Abdomen | CT scan slice | Slice index 261

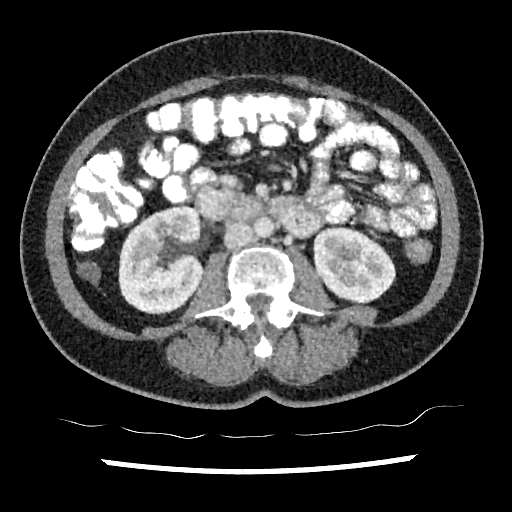 {
  "kidney": [
    "bbox(314, 228, 394, 302)",
    "bbox(119, 207, 202, 312)"
  ]
}